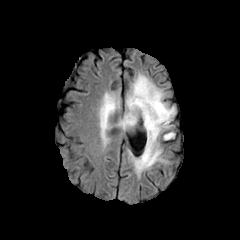
FLAIR MRI.
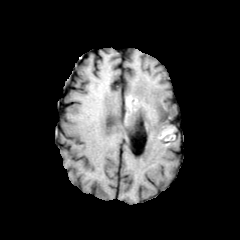
T1-weighted MRI of the same slice.
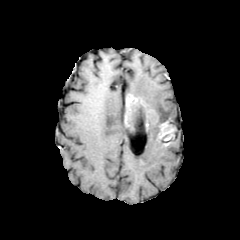
Post-contrast T1-weighted magnetic resonance of the same slice.
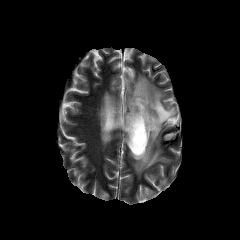
T2-weighted MR image.
Findings:
- edema: bbox=[127, 74, 176, 135]; bbox=[98, 95, 120, 139]; bbox=[132, 106, 167, 176]; bbox=[118, 99, 133, 131]
- non-enhancing tumor core: bbox=[160, 107, 169, 118]; bbox=[158, 128, 172, 140]; bbox=[124, 101, 150, 133]
- enhancing tumor: bbox=[124, 95, 143, 125]